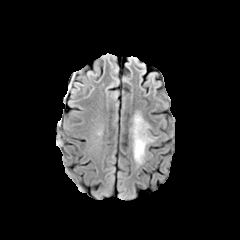
FLAIR magnetic resonance.
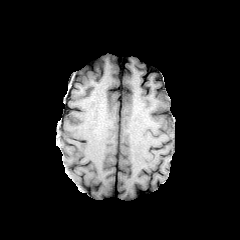
T1-weighted MR image of the same slice.
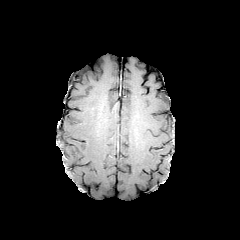
Post-contrast T1-weighted magnetic resonance.
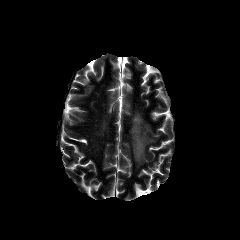
T2-weighted MR.
Brain, Image size 240x240
<segmentation>
  <edema>bbox(132, 114, 153, 164)</edema>
</segmentation>